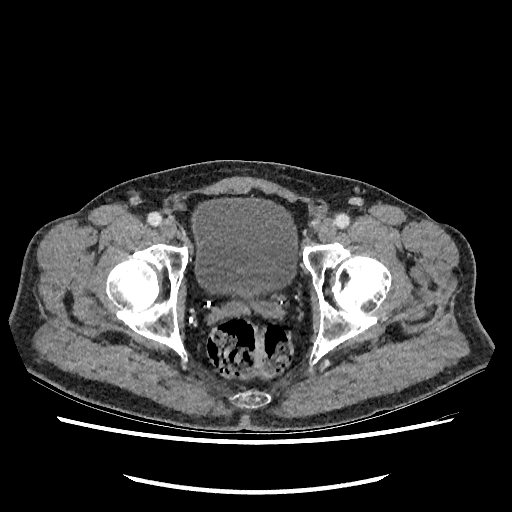
512x512, CT scan slice

<segmentation>
  <urinary_bladder>[x1=191, y1=197, x2=297, y2=299]</urinary_bladder>
</segmentation>